Head.
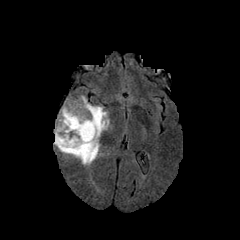
FLAIR MR image.
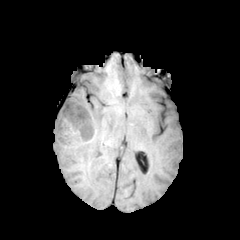
T1-weighted MRI of the same slice.
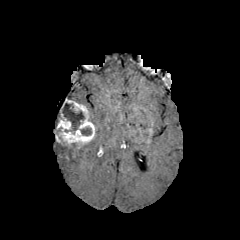
Same slice, post-contrast T1-weighted MRI.
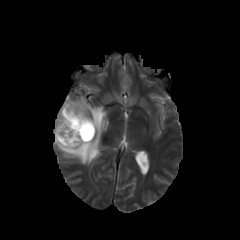
T2-weighted magnetic resonance.
non-enhancing tumor core: bbox(62, 103, 92, 136) | edema: bbox(54, 94, 110, 166) | enhancing tumor: bbox(54, 98, 95, 148)